CT image; Field of view 375 mm wide, 2.50 mm slice spacing

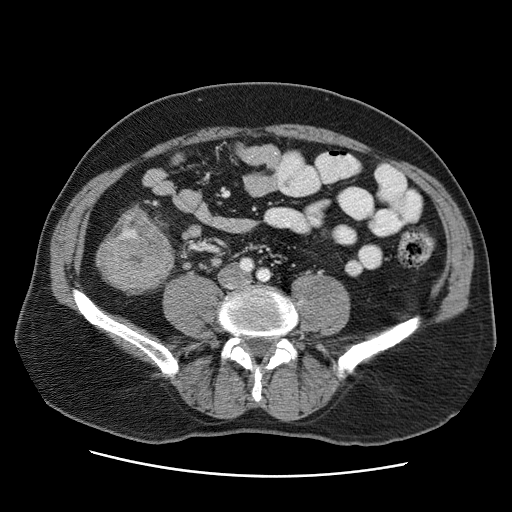

colon tumor: 104 241 161 281